CT. Image width 416 mm.

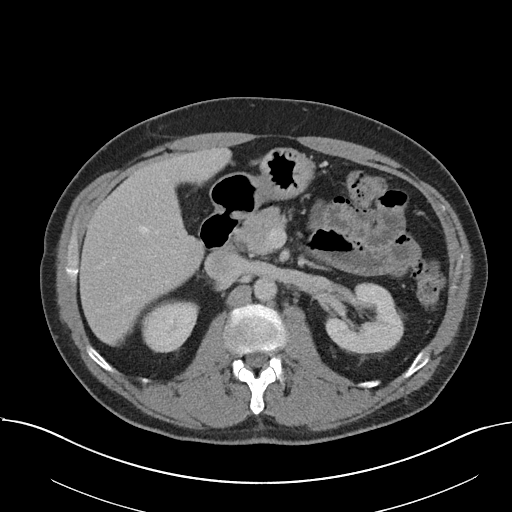
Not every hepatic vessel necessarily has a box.
Hepatic vessel = box=[113, 258, 114, 261]; box=[137, 290, 138, 292]; box=[139, 226, 148, 233]; box=[160, 281, 169, 289]; box=[136, 296, 138, 298]; box=[129, 310, 134, 318]; box=[124, 296, 130, 301].